CT | 512x512 | Slice index 192 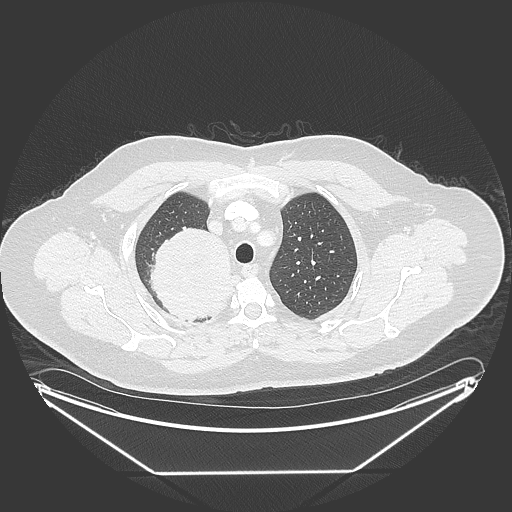

<segmentation>
  <lung_tumor>l=147, t=227, r=231, b=321</lung_tumor>
</segmentation>